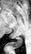 Magnetic resonance

{"posterior_hippocampus": ["9:37:22:48"]}